CT.
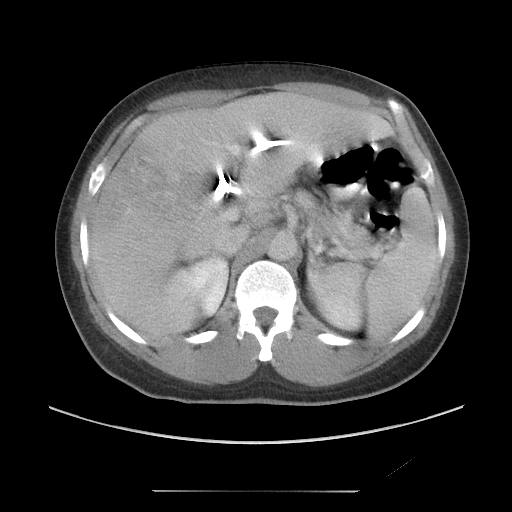

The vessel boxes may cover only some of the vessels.
The liver tumor is located at box=[94, 141, 202, 230]. 2 hepatic vessel regions are located at box=[226, 144, 239, 154]; box=[179, 144, 182, 147].